FLAIR magnetic resonance.
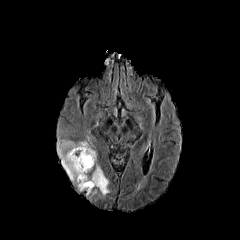
T1-weighted MRI.
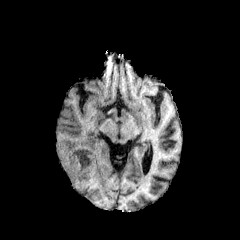
Post-contrast T1-weighted MRI.
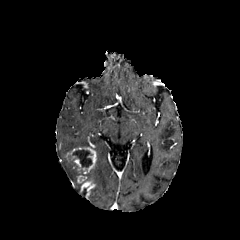
T2-weighted MR image.
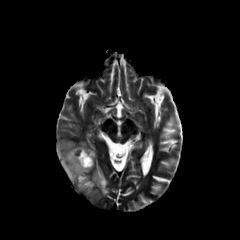
Image size 240x240.
Findings:
* enhancing tumor: 72 146 96 173, 80 180 95 196
* non-enhancing tumor core: 72 149 92 168
* edema: 59 140 109 196